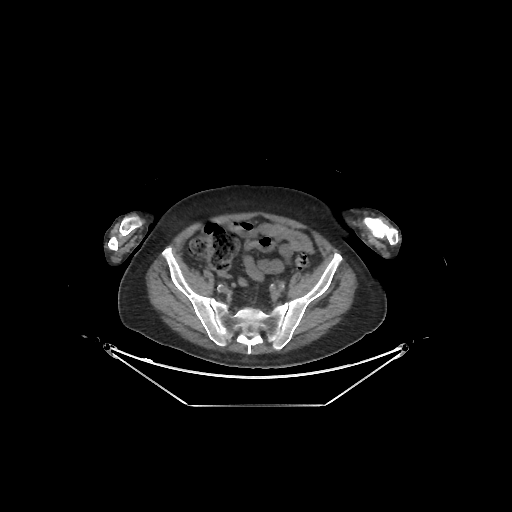

CT scan slice.
bone: box(162, 248, 341, 353); box(118, 217, 140, 236); box(363, 218, 398, 244); box(108, 237, 117, 250)